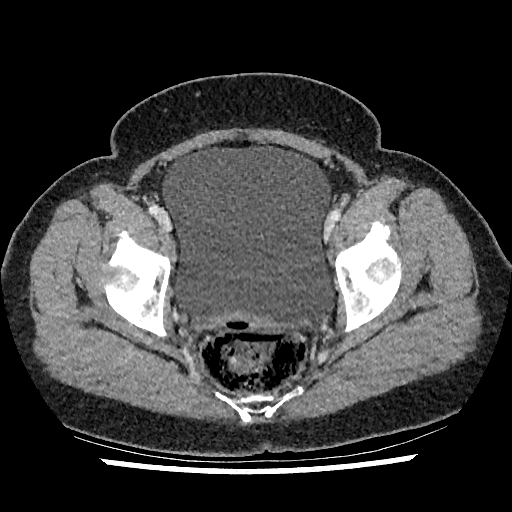
CT image

urinary_bladder:
  - box(162, 146, 333, 330)